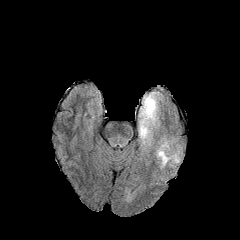
FLAIR magnetic resonance.
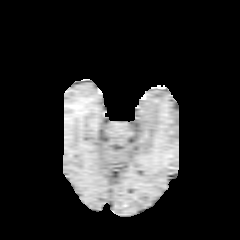
Same slice, T1-weighted MR image.
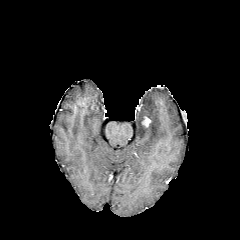
Same slice, post-contrast T1-weighted MR image.
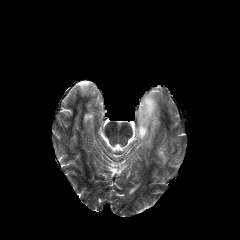
Same slice, T2-weighted MR image.
Brain; 240x240
Edema: bounding box left=137, top=89, right=163, bottom=148; left=155, top=140, right=175, bottom=166.
Enhancing tumor: bounding box left=141, top=116, right=151, bottom=127.